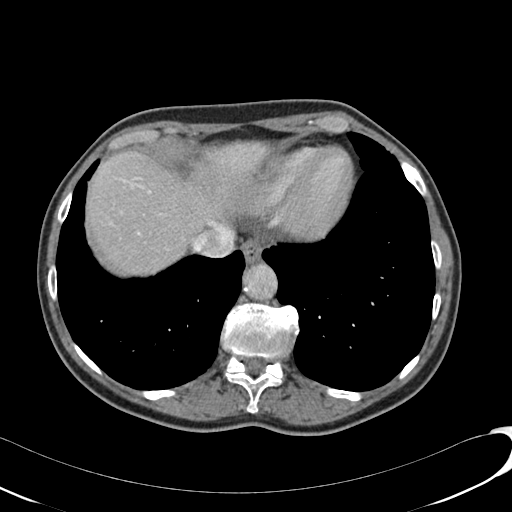
Liver. Computed tomography.

Liver at [87,142,265,274].